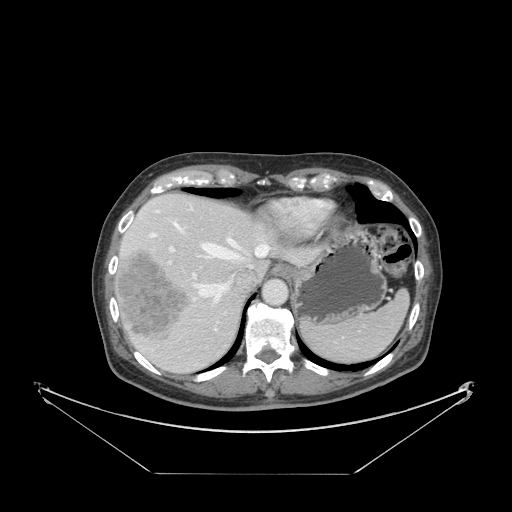 Abdomen; 512x512; CT slice
Spleen = 302 289 410 364.